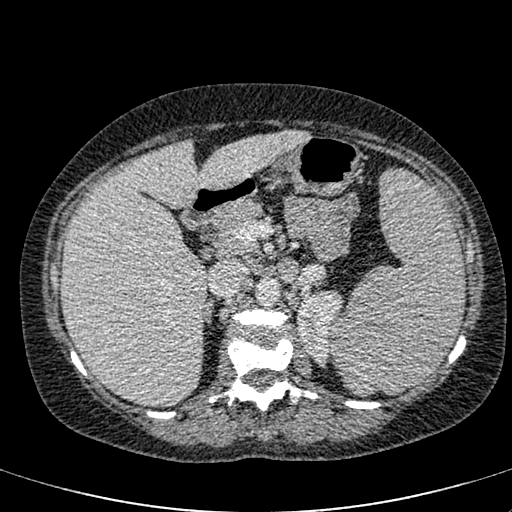

Liver. CT scan slice. The kidney is located at box=[297, 291, 342, 363]. The liver is located at box=[62, 132, 308, 406].